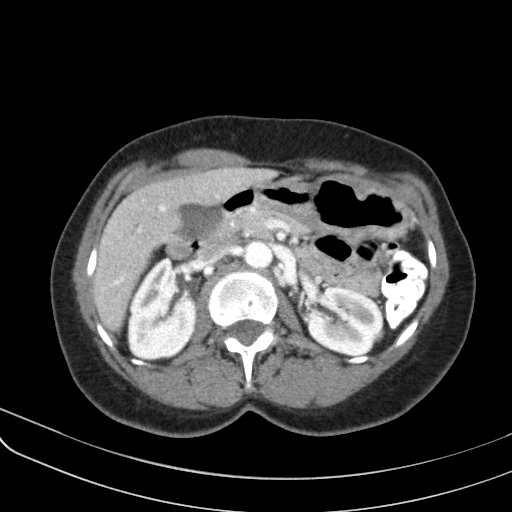
Abdomen, 512x512 px, CT slice
{
  "pancreas": [
    "l=230, t=208, r=309, b=239"
  ]
}